Head.
FLAIR MR.
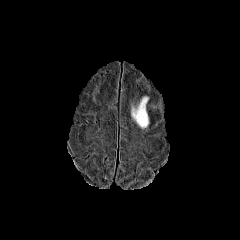
T1-weighted magnetic resonance.
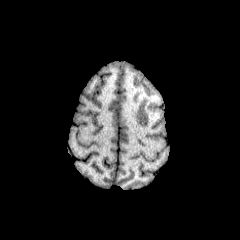
Post-contrast T1-weighted magnetic resonance.
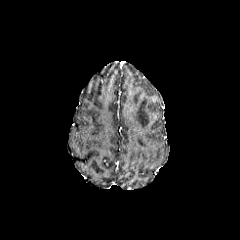
T2-weighted magnetic resonance.
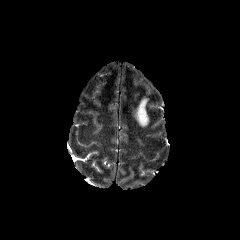
edema: 131,97,148,127